Slice 58 of 155, Image size 240x240
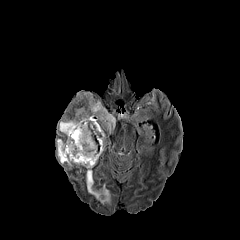
FLAIR magnetic resonance.
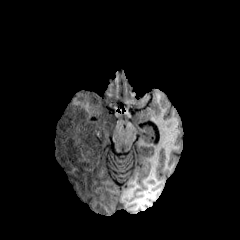
T1-weighted magnetic resonance of the same slice.
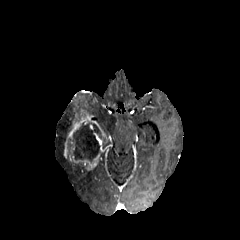
Post-contrast T1-weighted MR of the same slice.
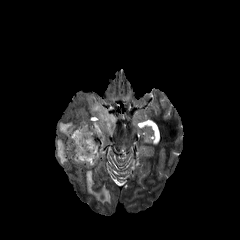
T2-weighted MRI.
enhancing_tumor:
  - 63, 95, 107, 171
non-enhancing_tumor_core:
  - 64, 102, 75, 125
  - 73, 123, 101, 160
edema:
  - 85, 170, 110, 204
  - 56, 117, 70, 136
  - 87, 97, 116, 131
  - 55, 138, 73, 168